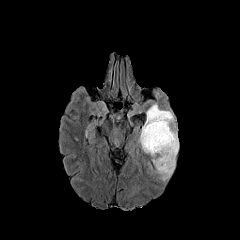
FLAIR MRI.
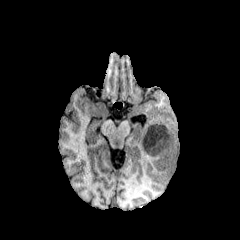
T1-weighted MR.
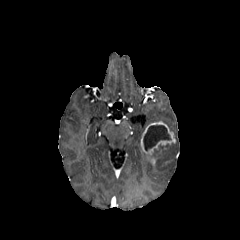
Post-contrast T1-weighted magnetic resonance.
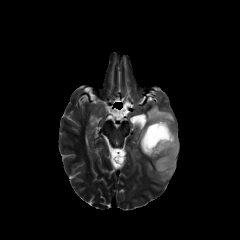
T2-weighted MR image.
Brain
The non-enhancing tumor core appears at [143, 125, 168, 151]. The enhancing tumor is located at [140, 121, 175, 156]. The edema appears at [136, 104, 179, 181].